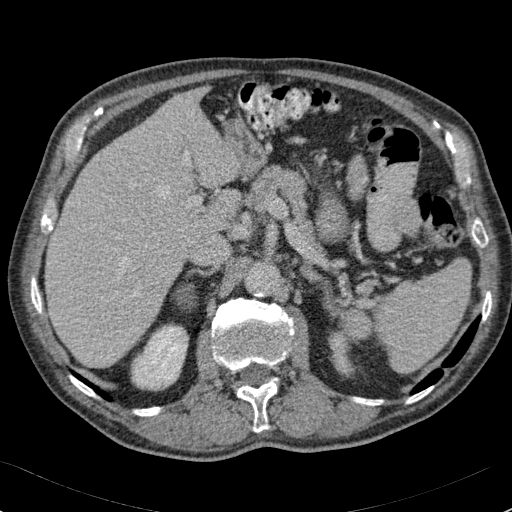
Computed tomography
Liver — box(46, 93, 239, 367).
Kidney — box(133, 327, 187, 387); box(331, 334, 348, 372).